Brain; Field of view 240x240 mm; Slice 115 of 155
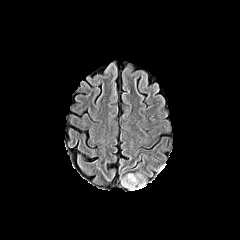
FLAIR MR image.
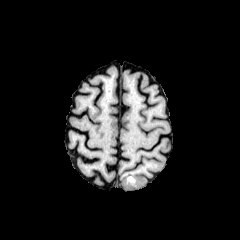
T1-weighted MR.
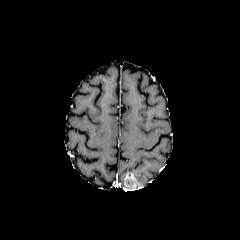
Same slice, post-contrast T1-weighted MRI.
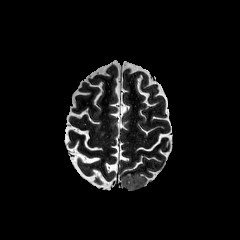
T2-weighted MR.
Enhancing tumor: bounding box 124 173 142 189.
Edema: bounding box 135 173 146 187.